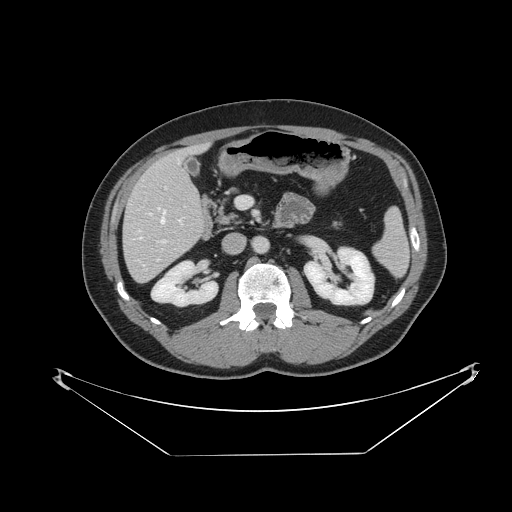
CT scan slice
<segmentation>
  <spleen>l=374, t=209, r=408, b=275</spleen>
</segmentation>